CT image, Slice index 39
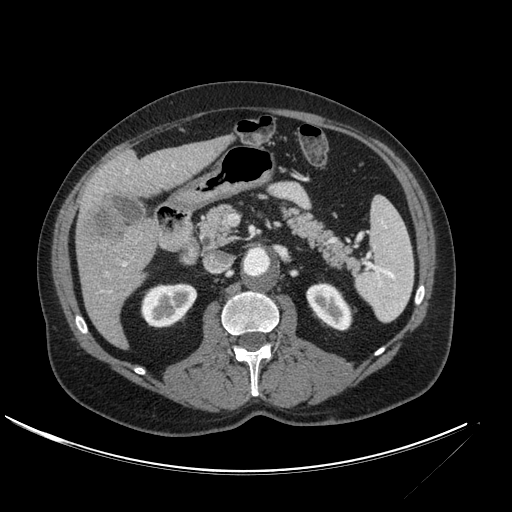 Kidney: (142, 285, 195, 326), (307, 284, 350, 329).
Liver: (76, 134, 235, 349).
Liver lesion: (79, 187, 127, 248).